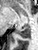

MR image
The posterior hippocampus is bounded by bbox(15, 25, 30, 38).